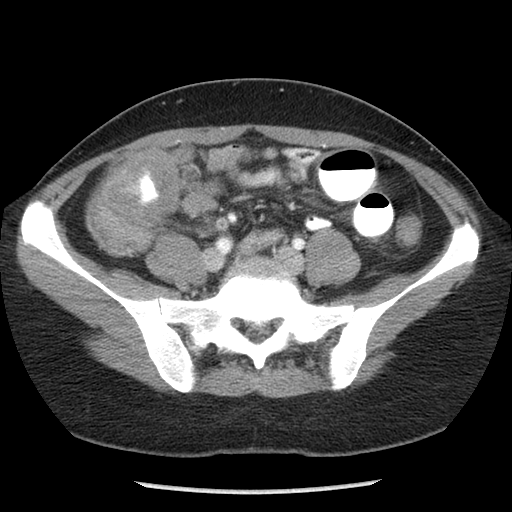

CT image; 512x512

colon tumor: box=[85, 149, 178, 252]